FLAIR MR.
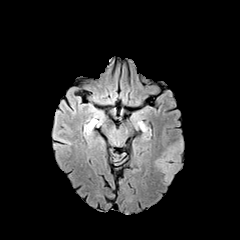
T1-weighted MRI.
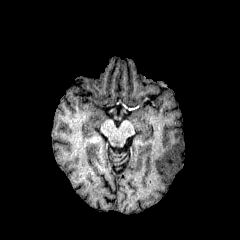
Post-contrast T1-weighted MRI.
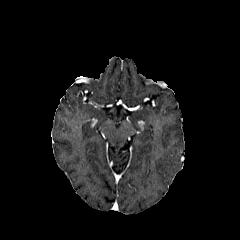
T2-weighted magnetic resonance.
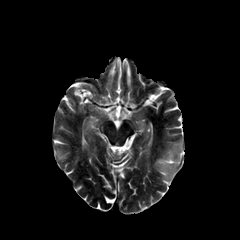
Head, 240x240 px
edema: x1=155 y1=138 x2=184 y2=184